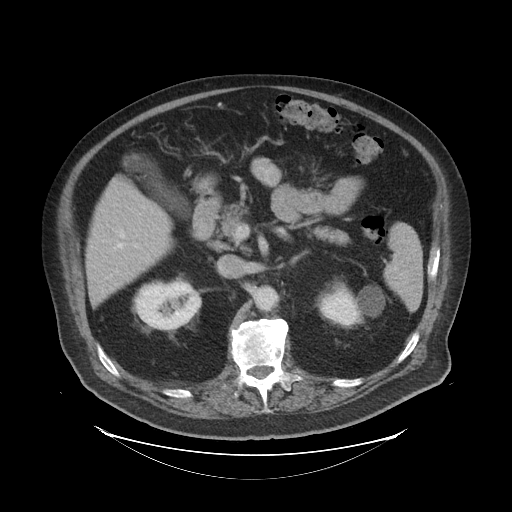 CT
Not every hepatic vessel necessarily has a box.
{
  "hepatic_vessel": [
    "[118, 245, 121, 246]"
  ]
}